CT slice

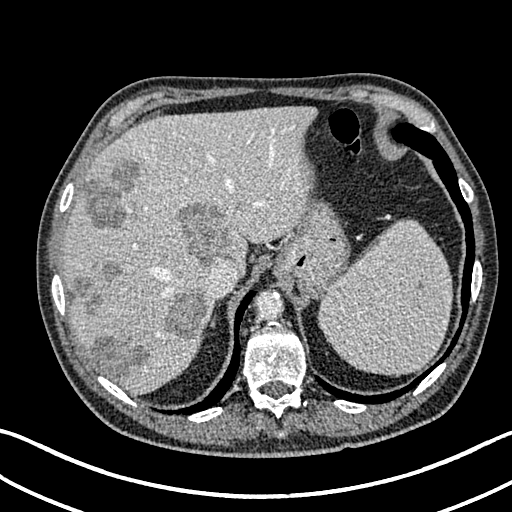

Focal liver lesion = (85,294,104,314), (84,177,126,230), (113,159,146,192), (88,335,148,379), (100,260,121,283), (164,291,207,339), (73,277,93,298), (180,203,230,264).
Liver = (64,107,317,393).